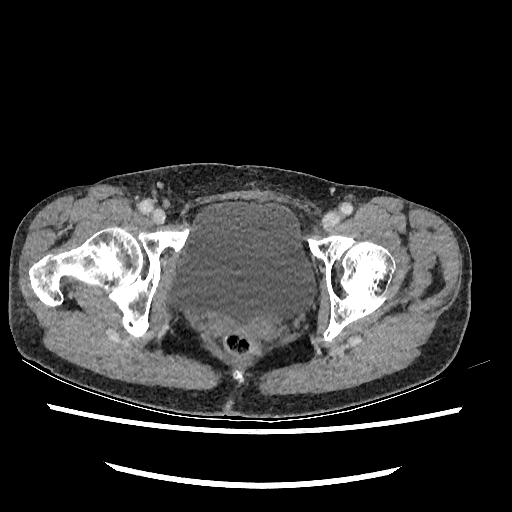
CT scan slice

The urinary bladder is bounded by 166:198:315:330.